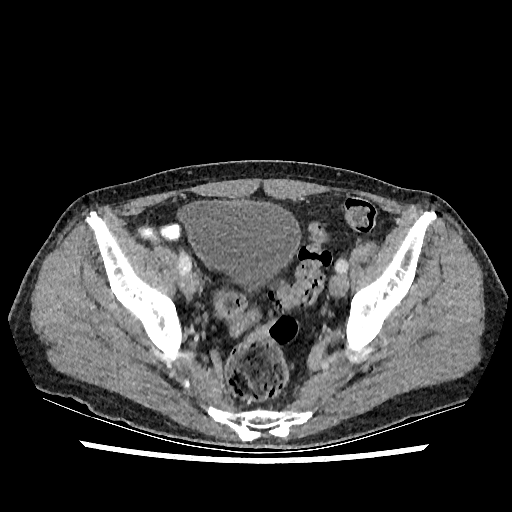

CT. Lower abdomen. 512x512 px. • urinary bladder: [182, 200, 301, 295]